FLAIR MRI.
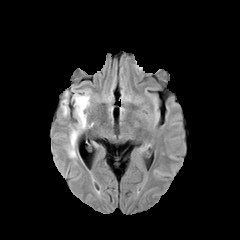
T1-weighted MRI.
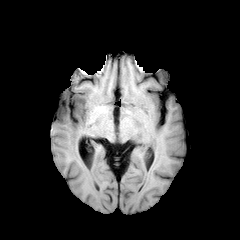
Post-contrast T1-weighted MRI.
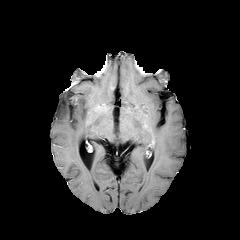
T2-weighted MR image.
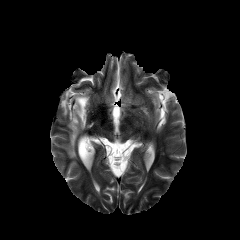
Head
The edema lies within rect(61, 90, 90, 158).